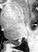

MRI, Hippocampus
• posterior hippocampus: bbox=[10, 41, 20, 45]